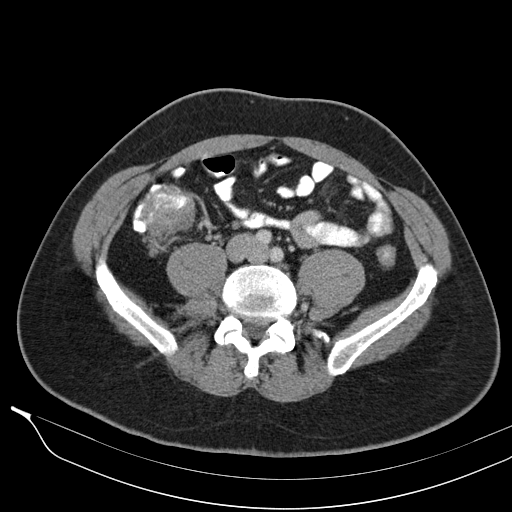

CT image; 512x512 px

The colon tumor lies within 139:193:194:236.